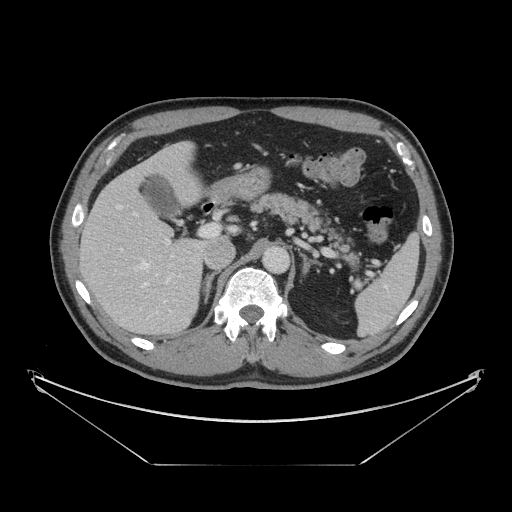
512x512, CT image
pancreas:
  - bbox(249, 193, 360, 273)